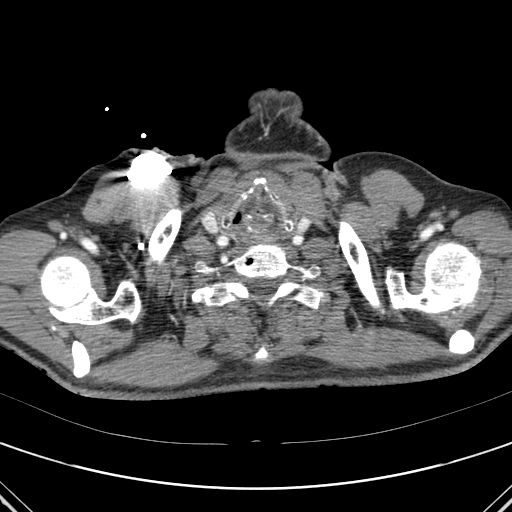 CT scan slice
Annotated regions:
* bone: 148,208,181,265; 71,341,89,377; 449,330,474,353; 226,244,324,308; 192,281,251,305; 339,221,380,307; 421,224,441,238; 40,256,140,324; 386,243,481,312; 200,268,219,273